Computed tomography. Slice 557/896. Image size 512x512.
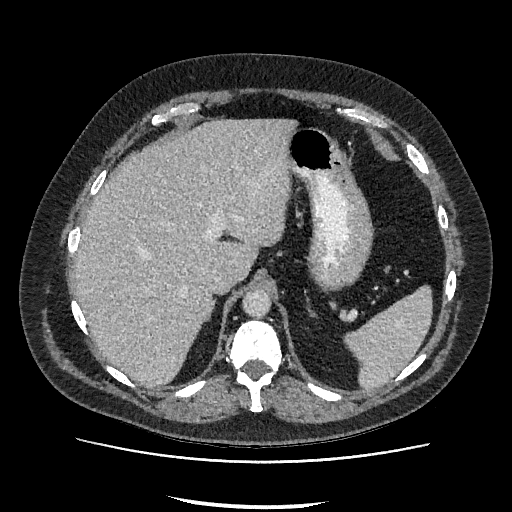
{
  "liver": [
    "x1=76 y1=119 x2=295 y2=385"
  ]
}